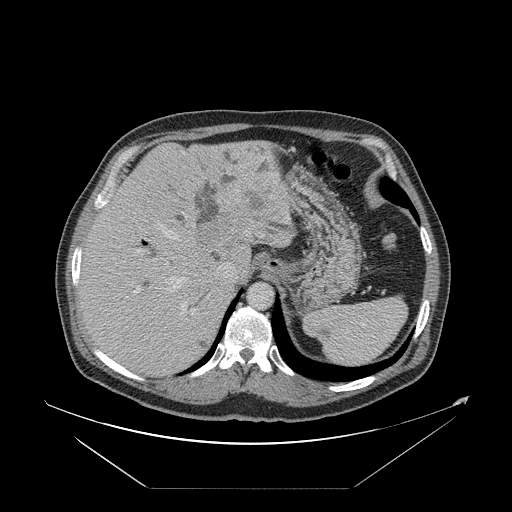

CT
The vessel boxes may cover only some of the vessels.
The liver tumor is bounded by bbox(194, 192, 265, 242). 11 hepatic vessel regions appear at bbox(183, 213, 188, 218); bbox(127, 296, 129, 297); bbox(180, 301, 196, 319); bbox(215, 262, 236, 280); bbox(133, 287, 140, 293); bbox(136, 249, 148, 254); bbox(211, 183, 212, 185); bbox(158, 224, 179, 239); bbox(227, 165, 232, 175); bbox(194, 212, 197, 214); bbox(165, 277, 186, 291).